Slice 132/164 | CT scan slice | Liver

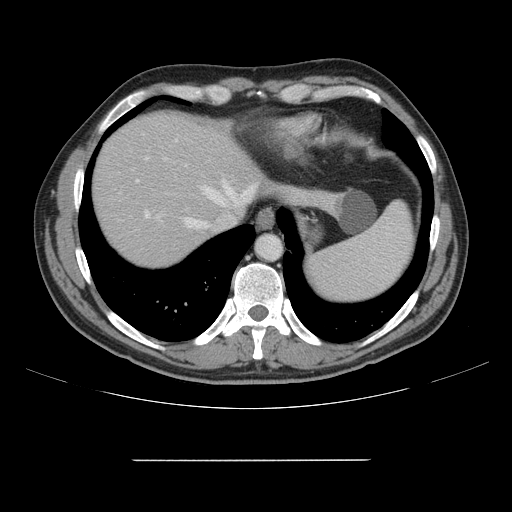 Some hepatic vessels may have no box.
Segmented structures:
• hepatic vessel: bbox=[222, 180, 235, 199]; bbox=[243, 183, 257, 199]; bbox=[136, 180, 138, 181]; bbox=[144, 210, 149, 218]; bbox=[185, 164, 186, 165]; bbox=[144, 157, 147, 158]; bbox=[184, 217, 191, 227]; bbox=[157, 215, 162, 220]